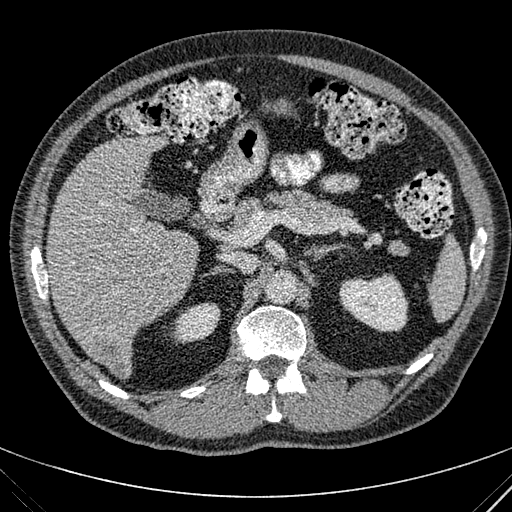 Computed tomography. Liver. - kidney: left=339, top=274, right=407, bottom=331; left=174, top=303, right=219, bottom=342
- liver lesion: left=90, top=338, right=129, bottom=375
- liver: left=46, top=136, right=194, bottom=376